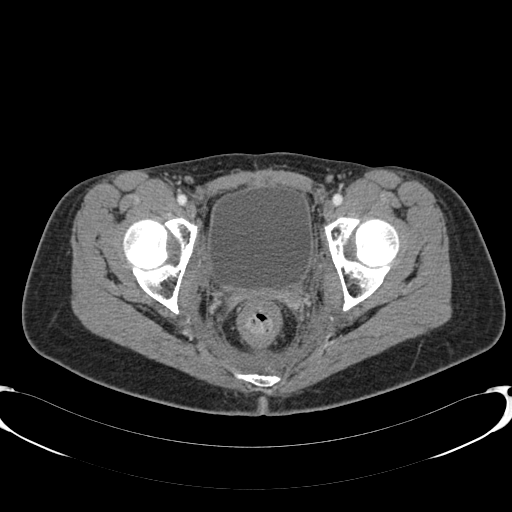 Image size 512x512, CT scan slice

<segmentation>
  <urinary_bladder>(210, 187, 310, 288)</urinary_bladder>
</segmentation>